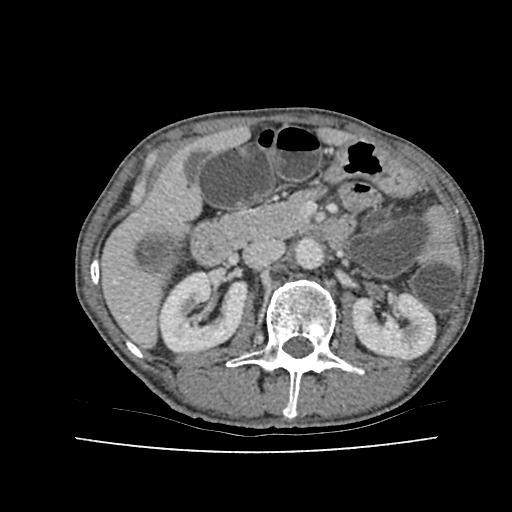
CT slice
3 liver regions appear at 201 132 245 149, 102 160 197 343, 327 132 346 142. 2 kidney regions are bounded by 160 273 246 351, 354 294 434 358.